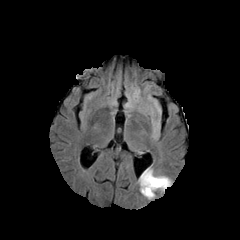
FLAIR MR.
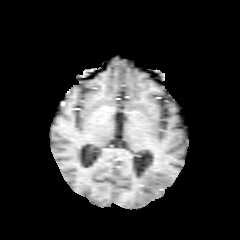
Same slice, T1-weighted magnetic resonance.
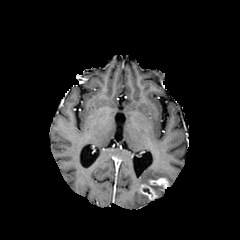
Same slice, post-contrast T1-weighted MR.
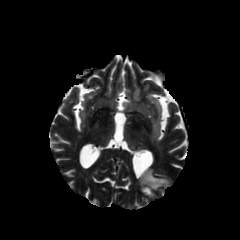
T2-weighted MRI.
240x240. Brain.
2 edema regions appear at <bbox>151, 186, 164, 193</bbox>, <bbox>136, 164, 172, 199</bbox>. 2 enhancing tumor regions are located at <bbox>140, 184, 156, 199</bbox>, <bbox>148, 178, 168, 188</bbox>.